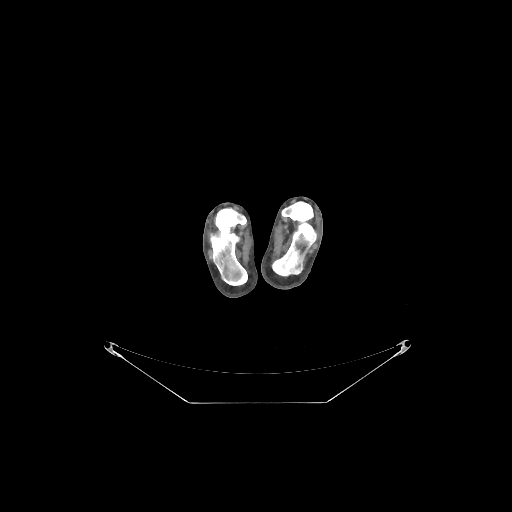 CT image
<segmentation>
  <bone>bbox(272, 201, 316, 275); bbox(210, 208, 247, 285)</bone>
</segmentation>